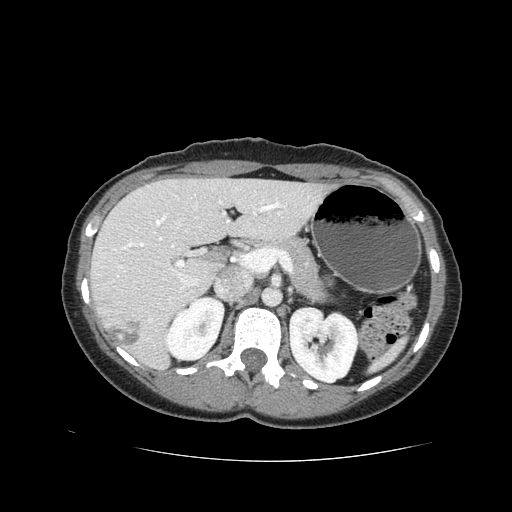 CT slice | Image size 512x512 | Abdomen

pancreas:
  - bbox=[275, 237, 329, 302]